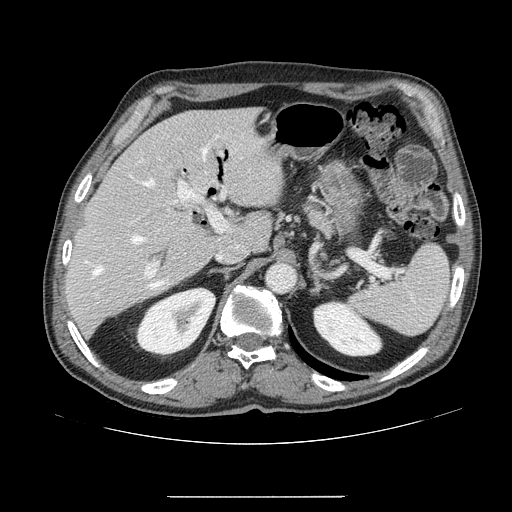
CT slice

pancreas:
  - x1=293, y1=196, x2=343, y2=240